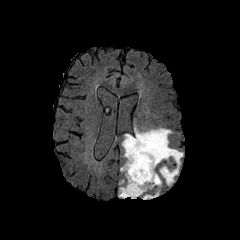
FLAIR MRI.
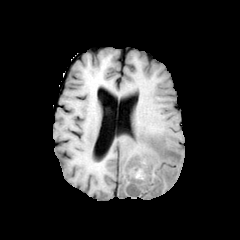
T1-weighted MRI.
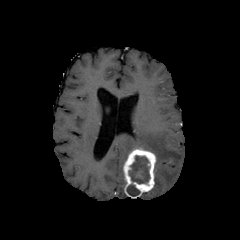
Post-contrast T1-weighted magnetic resonance.
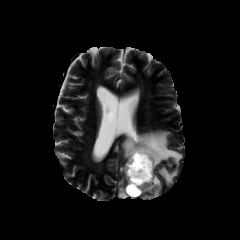
T2-weighted MR.
Brain, 240x240
Annotated regions:
* non-enhancing tumor core: <box>131,156,149,183</box>, <box>127,185,139,195</box>
* edema: <box>143,173,162,199</box>, <box>122,127,182,185</box>, <box>118,186,127,198</box>
* enhancing tumor: <box>122,146,157,198</box>